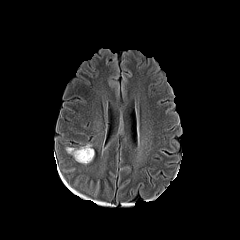
FLAIR MRI.
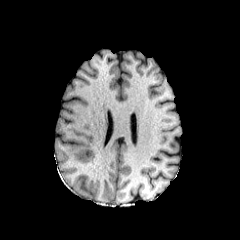
Same slice, T1-weighted magnetic resonance.
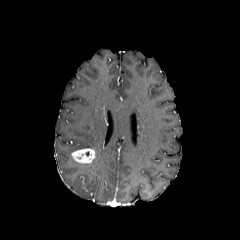
Same slice, post-contrast T1-weighted MRI.
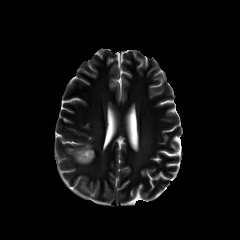
T2-weighted MR.
Head
The edema lies within (left=66, top=143, right=92, bottom=154). The enhancing tumor is located at (left=72, top=148, right=94, bottom=163).